240x240 px | Brain | Slice index 99
FLAIR MRI.
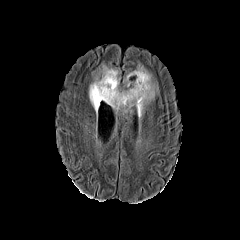
T1-weighted MR.
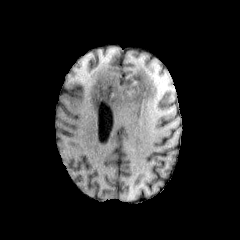
Post-contrast T1-weighted MR image.
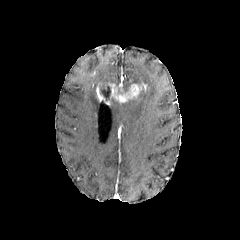
T2-weighted magnetic resonance.
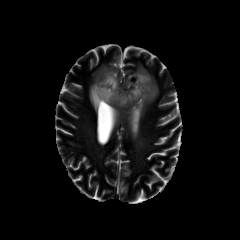
non-enhancing tumor core: bbox(100, 84, 111, 99) | enhancing tumor: bbox(108, 82, 141, 103); bbox(95, 82, 105, 100) | edema: bbox(110, 64, 158, 119); bbox(89, 64, 120, 114)